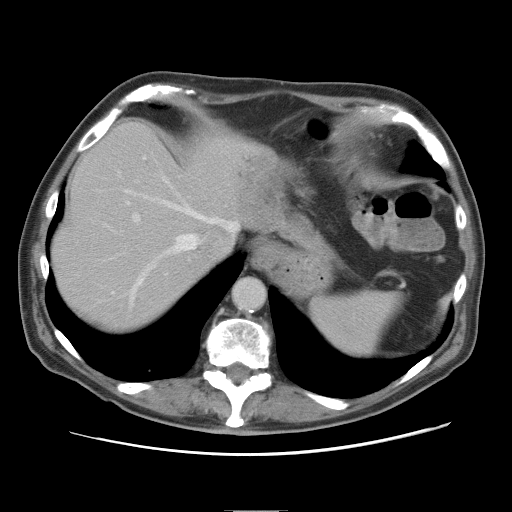 CT
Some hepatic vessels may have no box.
7 hepatic vessel regions are located at (163,178,167,182), (165,202,239,232), (174,234,198,251), (131,269,148,302), (144,157,145,158), (126,190,129,192), (133,215,139,221). The liver tumor is bounded by (247,160,291,214).